Computed tomography; Abdomen; 512x512 px 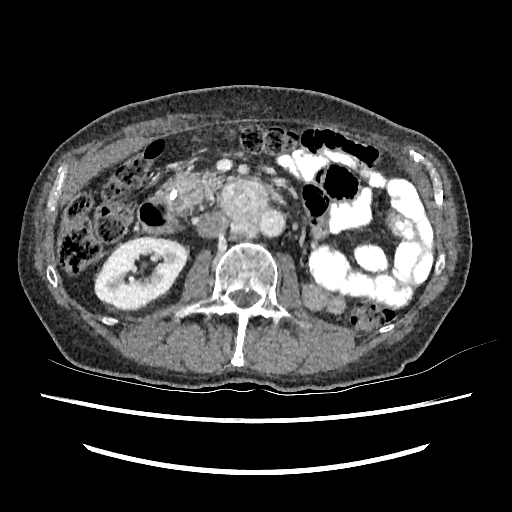 Annotated regions:
• kidney: 95, 237, 186, 308